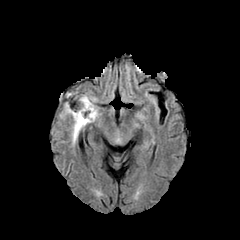
FLAIR MR image.
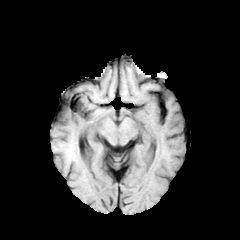
T1-weighted magnetic resonance.
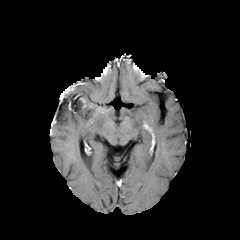
Post-contrast T1-weighted MR image of the same slice.
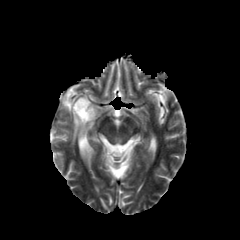
T2-weighted MRI.
240x240; Brain
Findings:
- non-enhancing tumor core: region(61, 91, 70, 104); region(72, 96, 89, 113)
- edema: region(59, 92, 100, 144)